Brain | Slice index 50 | Image size 240x240
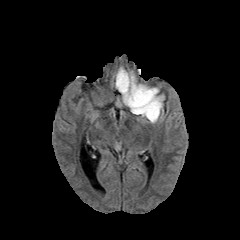
FLAIR MRI.
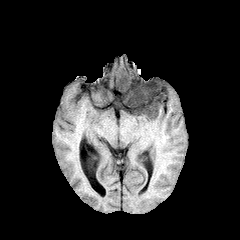
T1-weighted magnetic resonance.
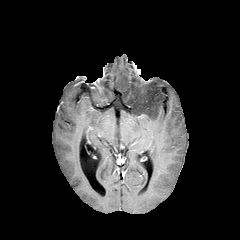
Post-contrast T1-weighted magnetic resonance of the same slice.
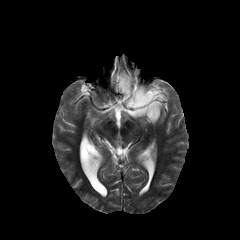
T2-weighted MRI of the same slice.
Edema — [113,67,165,123].
Non-enhancing tumor core — [128,87,155,113].